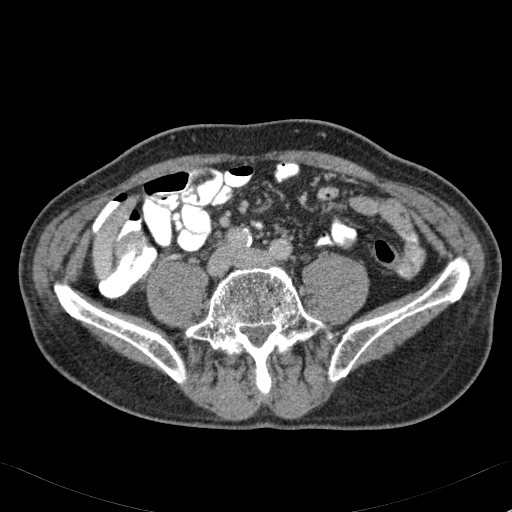 CT

Liver: bounding box (94, 236, 111, 274).